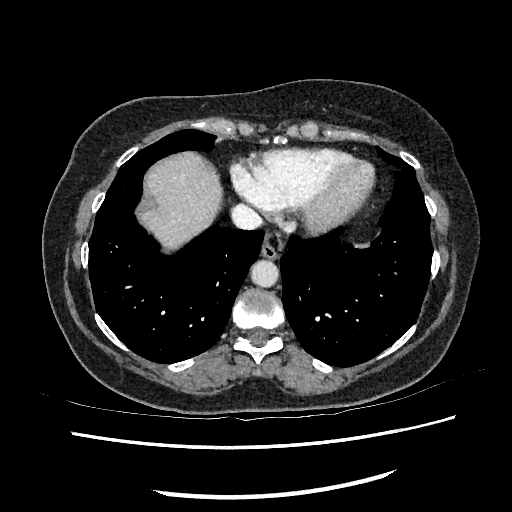

512x512. CT scan slice.

Liver — [x1=145, y1=153, x2=220, y2=250].